Computed tomography, Abdomen

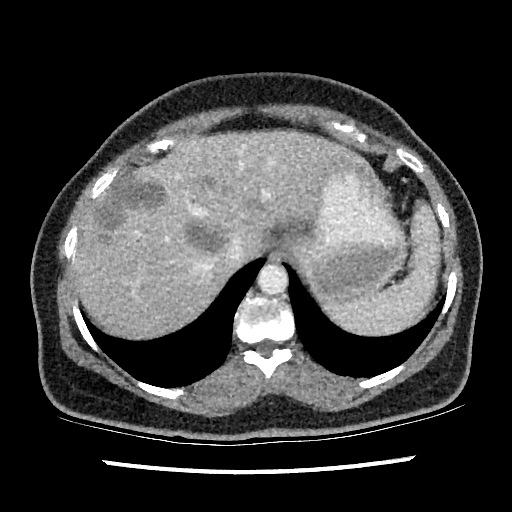
hepatic_lesion:
  - {"x1": 99, "y1": 234, "x2": 109, "y2": 242}
  - {"x1": 187, "y1": 225, "x2": 226, "y2": 251}
  - {"x1": 204, "y1": 176, "x2": 214, "y2": 187}
  - {"x1": 97, "y1": 174, "x2": 164, "y2": 229}
liver:
  - {"x1": 76, "y1": 131, "x2": 377, "y2": 335}